Computed tomography. Abdomen.

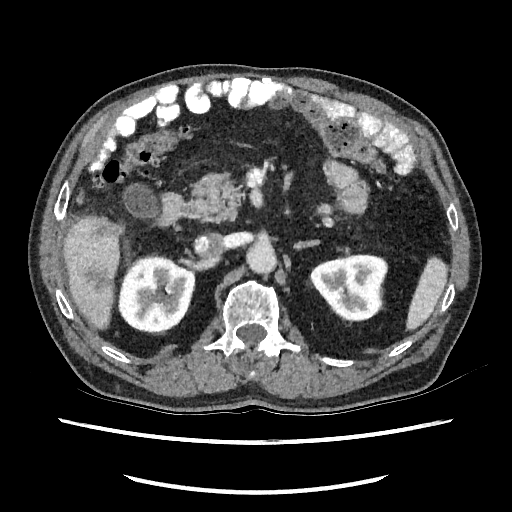

2 kidney regions appear at box(118, 256, 194, 332); box(310, 255, 387, 321). 2 hepatic lesion regions are bounded by box(86, 265, 110, 291); box(93, 218, 119, 236). The liver is located at box(64, 216, 119, 327).